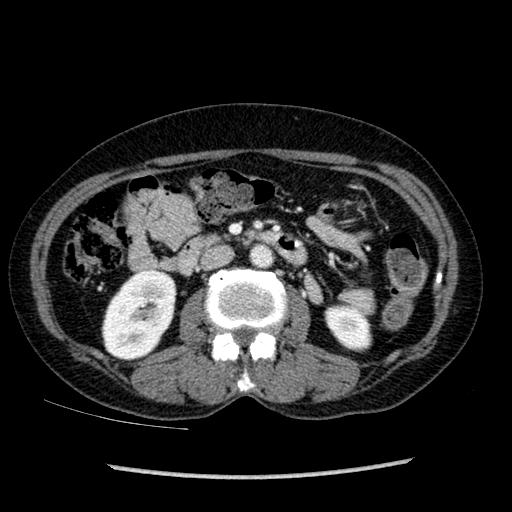 Abdomen, Computed tomography

Kidney at (103,270,175,358), (327,308,367,346).